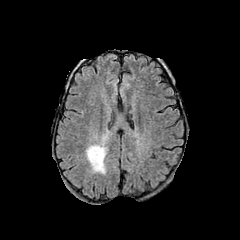
FLAIR MR image.
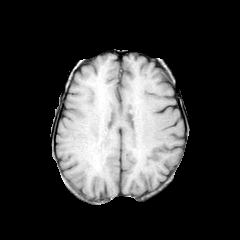
T1-weighted MRI of the same slice.
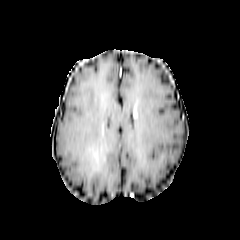
Post-contrast T1-weighted MR.
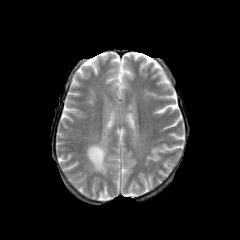
T2-weighted magnetic resonance of the same slice.
Head
The non-enhancing tumor core is located at rect(91, 146, 105, 170). The edema is located at rect(85, 127, 110, 174).